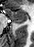

MR
The anterior hippocampus lies within 6, 9, 26, 21. The posterior hippocampus lies within 15, 22, 22, 23.